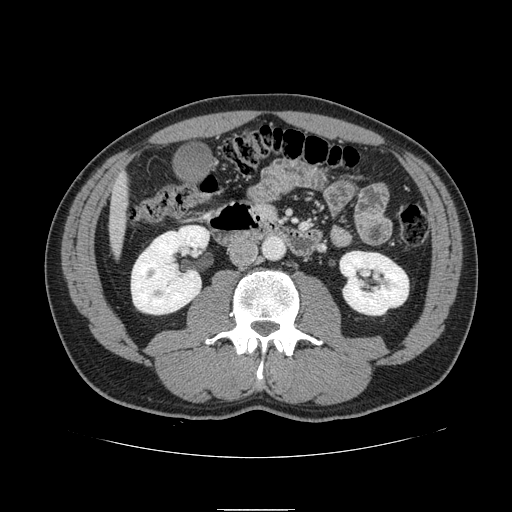 Image size 512x512, Abdomen, CT slice
Pancreas at bbox(262, 205, 275, 215).